CT 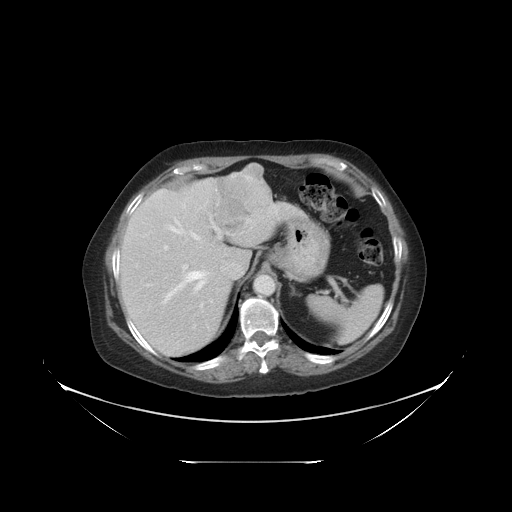

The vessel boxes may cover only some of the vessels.
- liver tumor: bbox(215, 164, 272, 233)
- hepatic vessel: bbox(212, 222, 221, 238); bbox(220, 260, 243, 279); bbox(169, 219, 182, 233); bbox(163, 264, 205, 303); bbox(183, 204, 185, 206); bbox(147, 284, 149, 286); bbox(230, 234, 232, 235); bbox(190, 231, 199, 239); bbox(210, 216, 211, 221); bbox(164, 246, 167, 249); bbox(200, 304, 202, 306)